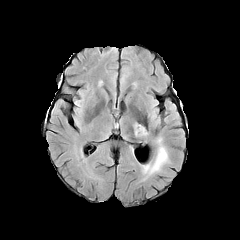
FLAIR MR image.
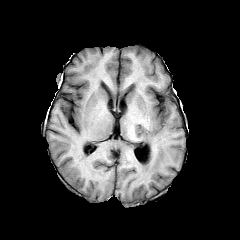
T1-weighted MR.
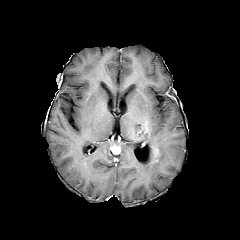
Post-contrast T1-weighted MR of the same slice.
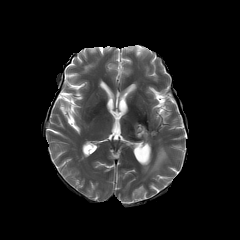
T2-weighted MRI.
Head
Segmented structures:
- edema: box(134, 124, 147, 137); box(141, 146, 169, 177)